CT scan slice.
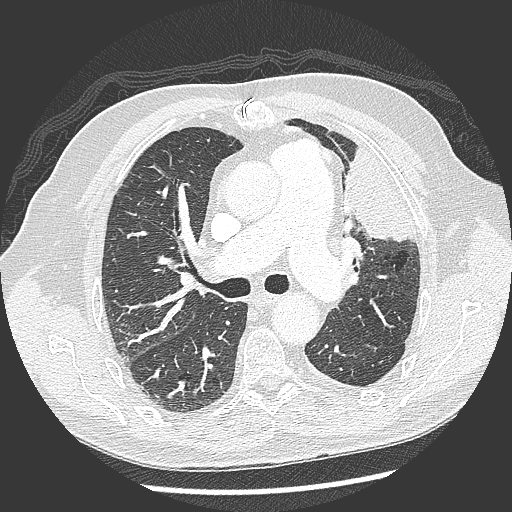
{
  "lung_tumor": [
    "<box>343,146,414,241</box>"
  ]
}